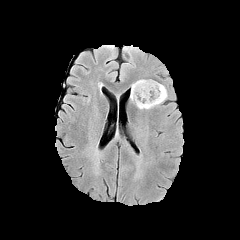
FLAIR MR.
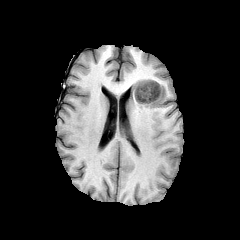
T1-weighted MR image.
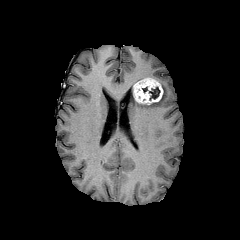
Same slice, post-contrast T1-weighted MRI.
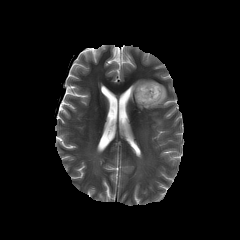
T2-weighted MRI of the same slice.
Brain.
non-enhancing tumor core: <box>148,86,160,100</box> | enhancing tumor: <box>133,78,162,103</box> | edema: <box>130,83,167,109</box>